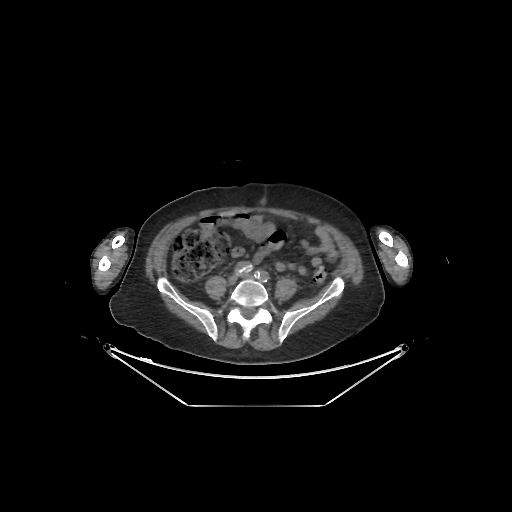

Computed tomography
Bone at <bbox>228, 272, 276, 337</bbox>, <bbox>157, 278, 217, 340</bbox>, <bbox>98, 254, 110, 272</bbox>, <bbox>278, 277, 343, 341</bbox>, <bbox>112, 235, 124, 248</bbox>, <bbox>395, 250, 407, 267</bbox>, <bbox>379, 231, 392, 246</bbox>.